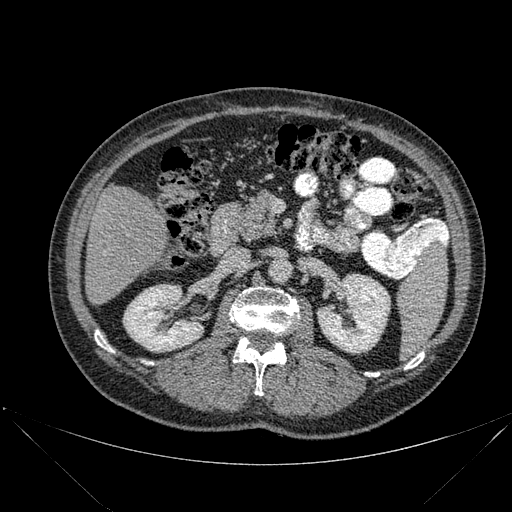

CT image. Abdomen.

2 kidney regions are bounded by 123, 284, 203, 351; 317, 274, 390, 352. 5 bone regions are located at 404, 352, 424, 369; 365, 372, 379, 376; 233, 337, 286, 395; 95, 330, 113, 351; 229, 287, 299, 334. The liver is located at 84, 186, 167, 303.